240x240 px. Field of view 240x240 mm.
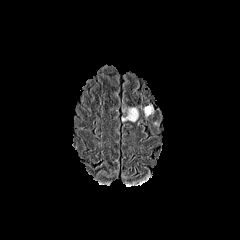
FLAIR MR image.
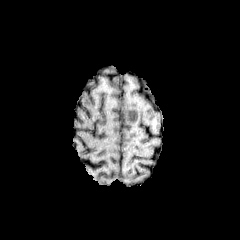
T1-weighted magnetic resonance.
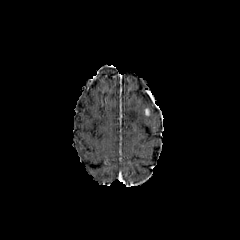
Post-contrast T1-weighted magnetic resonance.
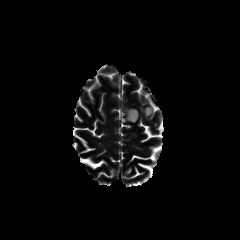
T2-weighted MRI.
edema:
  - box(123, 107, 139, 121)